Slice index 87. Head. 240x240 px.
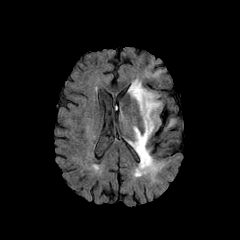
FLAIR MRI.
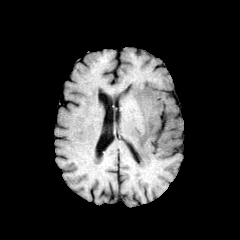
T1-weighted MR image.
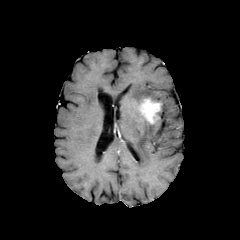
Post-contrast T1-weighted MR of the same slice.
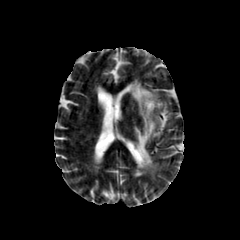
T2-weighted magnetic resonance of the same slice.
- enhancing tumor: <bbox>139, 97, 162, 124</bbox>
- edema: <bbox>126, 79, 159, 176</bbox>